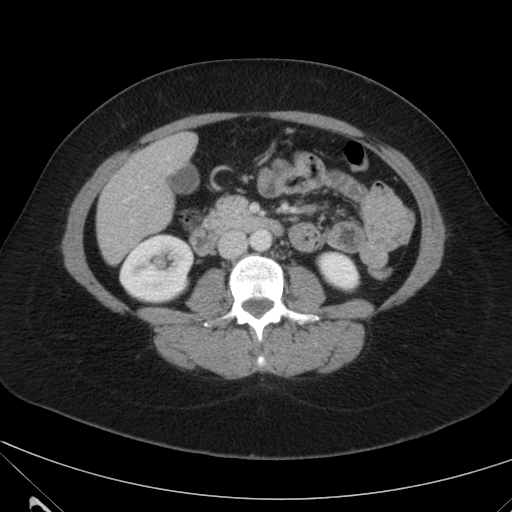

512x512 px. CT slice.

<segmentation>
  <kidney>[121,236,189,300], [321,254,357,287]</kidney>
  <liver>[97,132,195,263]</liver>
</segmentation>